FLAIR MRI.
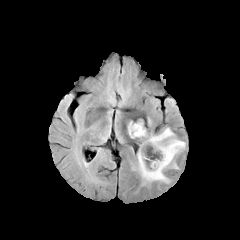
T1-weighted MR image.
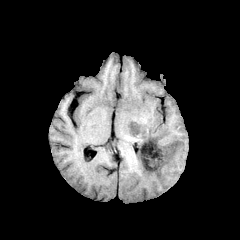
Post-contrast T1-weighted magnetic resonance.
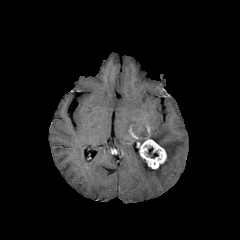
T2-weighted MR image.
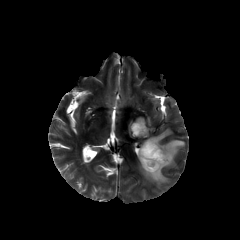
Brain.
The enhancing tumor appears at l=139, t=137, r=166, b=168. 2 edema regions appear at l=128, t=120, r=143, b=130; l=137, t=128, r=185, b=182. 2 non-enhancing tumor core regions are located at l=146, t=146, r=158, b=158; l=132, t=124, r=149, b=139.